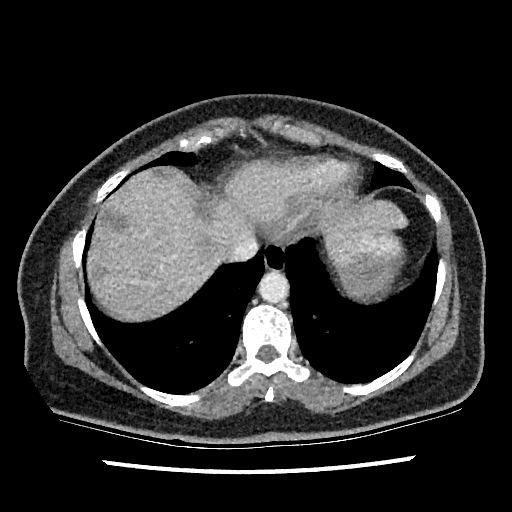
512x512; CT; Abdomen

Liver: 88 162 298 318, 325 202 406 244.
Liver lesion: 287 197 291 212, 194 194 211 222, 93 264 107 277, 153 168 171 178, 99 209 127 230, 203 235 210 246.